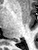 MR image; 38x50; Medial temporal lobe
Posterior hippocampus: bounding box 14, 40, 18, 42.